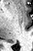

33x51 px, Magnetic resonance, Medial temporal lobe

The posterior hippocampus is bounded by l=7, t=41, r=14, b=42.